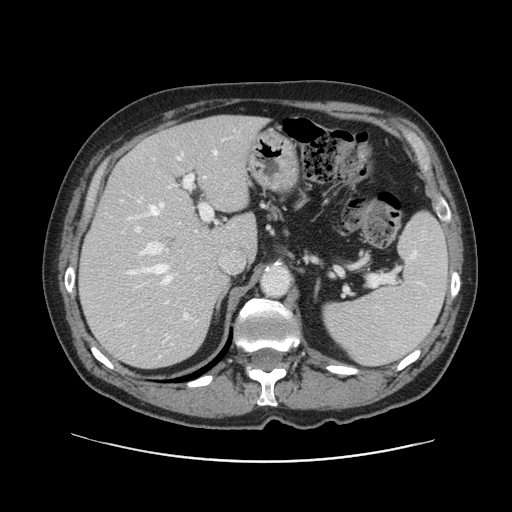

CT scan slice. Liver. 512x512 px.
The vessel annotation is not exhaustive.
Hepatic vessel: 136, 227, 139, 231; 128, 217, 131, 219; 150, 206, 158, 214; 141, 242, 167, 254; 138, 200, 139, 202; 214, 151, 216, 154; 140, 264, 166, 273; 177, 154, 181, 159; 129, 270, 138, 274; 159, 203, 162, 207; 183, 313, 189, 318; 162, 276, 170, 283.